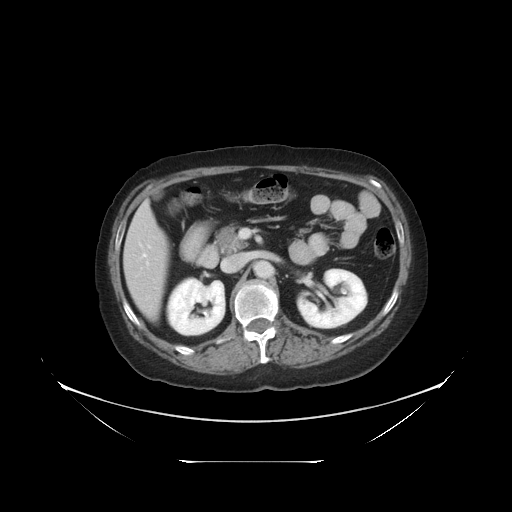

Abdomen | CT scan slice
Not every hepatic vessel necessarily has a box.
Hepatic vessel: bounding box bbox=[142, 253, 145, 256]; bbox=[148, 245, 149, 247]; bbox=[146, 262, 148, 264]; bbox=[226, 256, 246, 270].